Image width 340 mm | 512x512 px | CT scan slice | Slice 8/38 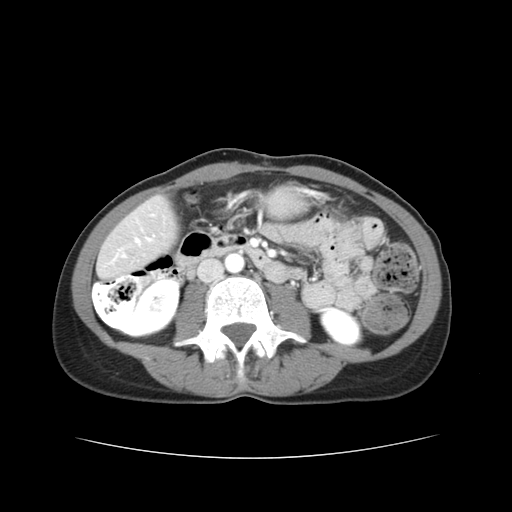

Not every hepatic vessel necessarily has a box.
Hepatic vessel: bounding box 136,240,138,242.